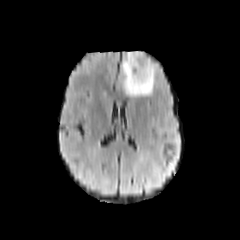
FLAIR MR image.
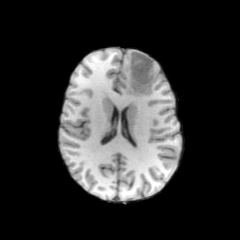
T1-weighted MR of the same slice.
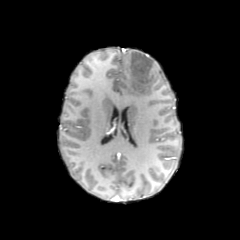
Post-contrast T1-weighted MR image.
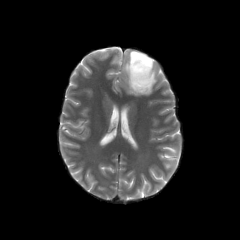
T2-weighted MR image.
Image size 240x240.
{"non-enhancing_tumor_core": ["[129,52,154,94]"], "edema": ["[123,50,143,95]", "[149,57,155,76]"]}